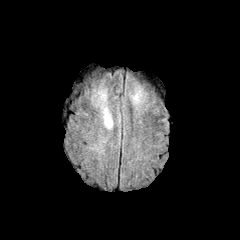
FLAIR MR.
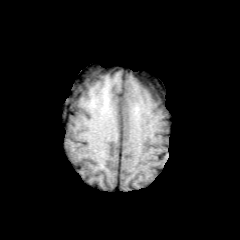
T1-weighted MR of the same slice.
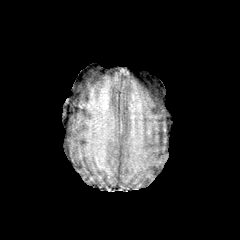
Post-contrast T1-weighted MR image.
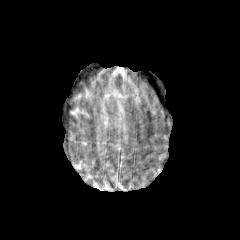
T2-weighted magnetic resonance.
Brain.
2 edema regions appear at [132,93,139,102], [103,107,112,128].